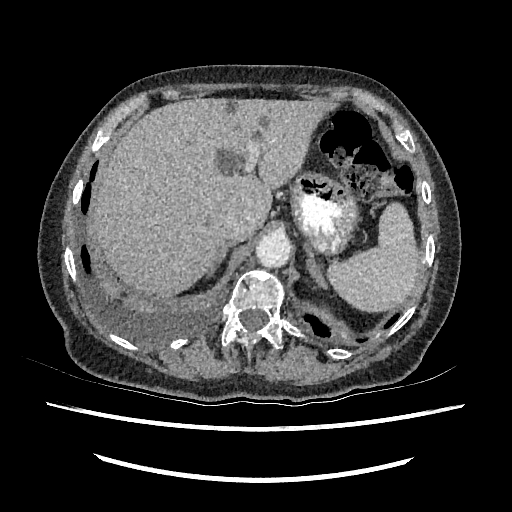
CT
{
  "hepatic_lesion": [
    "left=228, top=101, right=236, bottom=111",
    "left=260, top=117, right=267, bottom=126",
    "left=216, top=149, right=244, bottom=175",
    "left=251, top=131, right=260, bottom=140"
  ],
  "liver": [
    "left=95, top=99, right=336, bottom=296"
  ]
}